CT, Image width 351 mm
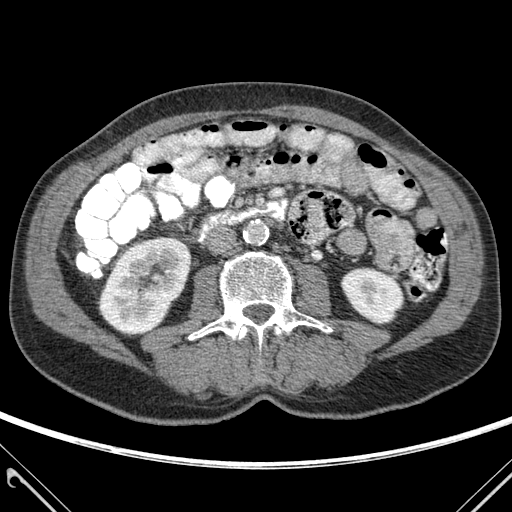
Annotated regions:
- kidney: <bbox>342, 269, 402, 322</bbox>, <bbox>100, 238, 187, 333</bbox>
- bone: <bbox>188, 252, 332, 346</bbox>